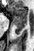 Magnetic resonance; Hippocampus

The posterior hippocampus is bounded by box=[13, 22, 26, 34]. The anterior hippocampus is bounded by box=[11, 5, 27, 21].